Slice 31/88 | CT image 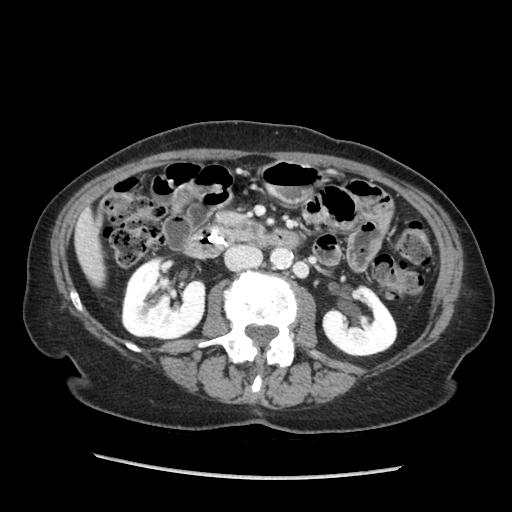 Findings:
* pancreas: l=216, t=211, r=258, b=231